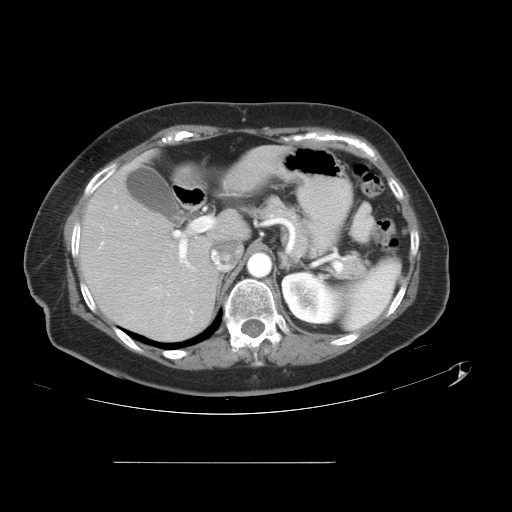

CT
<segmentation>
  <pancreas>256, 196, 311, 251</pancreas>
</segmentation>